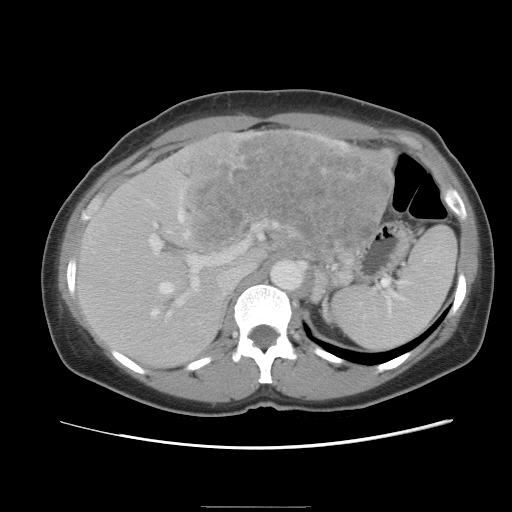

Image size 512x512. CT slice. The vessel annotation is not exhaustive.
{"liver_tumor": ["<bbox>178, 131, 387, 258</bbox>"], "hepatic_vessel": ["<bbox>186, 241, 261, 291</bbox>", "<bbox>153, 222, 155, 225</bbox>", "<bbox>167, 310, 170, 315</bbox>", "<bbox>175, 297, 183, 305</bbox>", "<bbox>151, 309, 156, 315</bbox>", "<bbox>158, 282, 171, 292</bbox>", "<bbox>150, 236, 161, 251</bbox>", "<bbox>257, 232, 262, 237</bbox>"]}